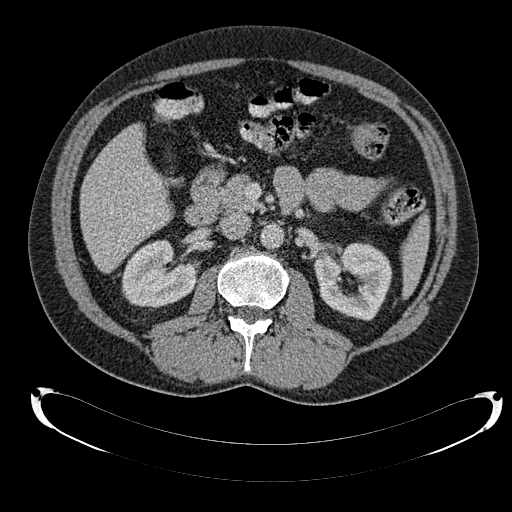 Image size 512x512 | CT slice

<segmentation>
  <liver>(79, 124, 169, 271)</liver>
  <kidney>(315, 243, 391, 319), (122, 240, 195, 306)</kidney>
</segmentation>